Computed tomography. Image size 512x512. Slice 491 of 629. Field of view 400 mm wide, 0.70 mm slice spacing. 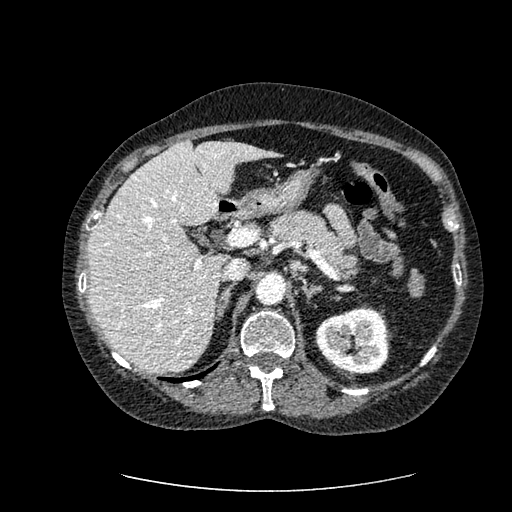

The liver appears at 88, 139, 282, 373. The kidney lies within 317, 309, 387, 372.